CT image

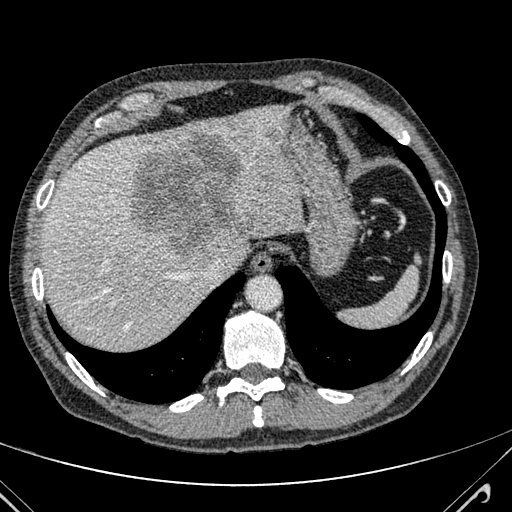 The liver appears at 43 107 303 348. 2 focal liver lesion regions are bounded by 267 130 280 142, 131 132 258 259.